Computed tomography

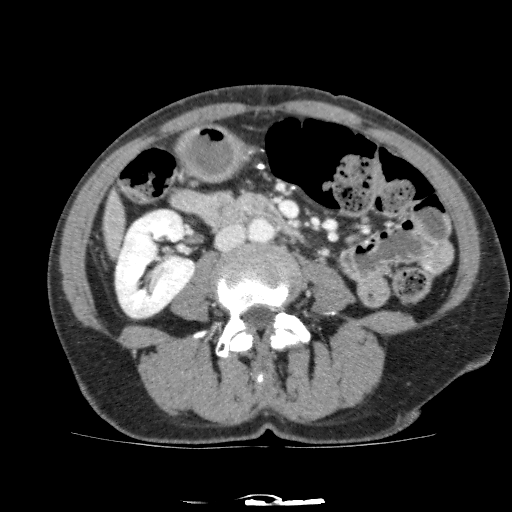

Liver at [102,188,125,258].
Kidney at [116,210,194,317].